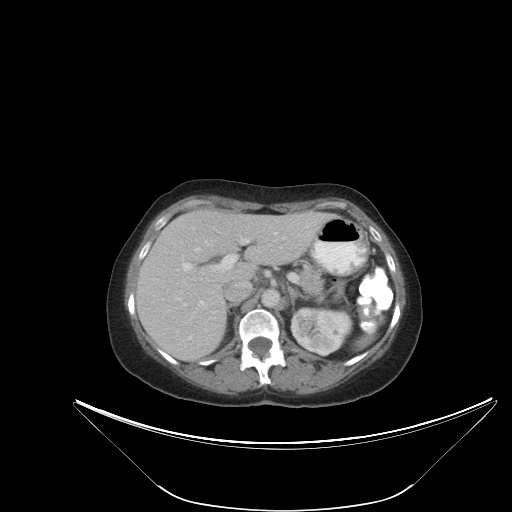 CT image

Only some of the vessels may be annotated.
Annotated regions:
- hepatic vessel: x1=240, y1=238, x2=249, y2=244; x1=217, y1=255, x2=236, y2=267; x1=200, y1=300, x2=203, y2=303; x1=184, y1=263, x2=191, y2=269